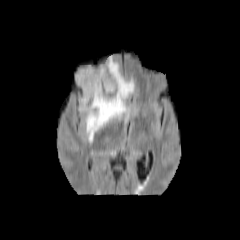
FLAIR magnetic resonance.
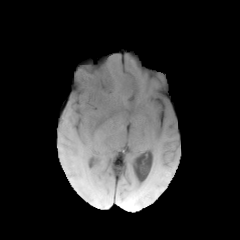
T1-weighted MR of the same slice.
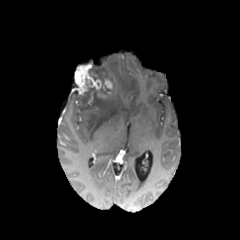
Post-contrast T1-weighted magnetic resonance.
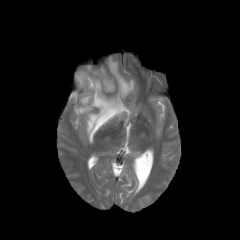
T2-weighted magnetic resonance.
Head.
Findings:
* enhancing tumor: [x1=74, y1=62, x2=112, y2=95]
* non-enhancing tumor core: [x1=74, y1=64, x2=117, y2=110]
* edema: [x1=73, y1=55, x2=133, y2=144]